Computed tomography | Liver | Image width 390 mm
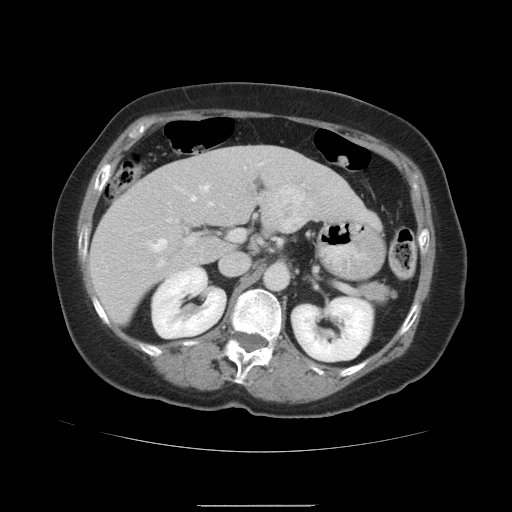

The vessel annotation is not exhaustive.
- hepatic vessel: [184,236,196,245], [191,196,196,201], [201,185,209,191], [229,229,244,240], [259,162,265,165], [148,238,167,251], [190,267,196,268], [176,223,178,228], [301,222,304,224], [168,219,179,221], [159,260,164,266], [209,202,213,205]
- liver tumor: [263,179,325,230]